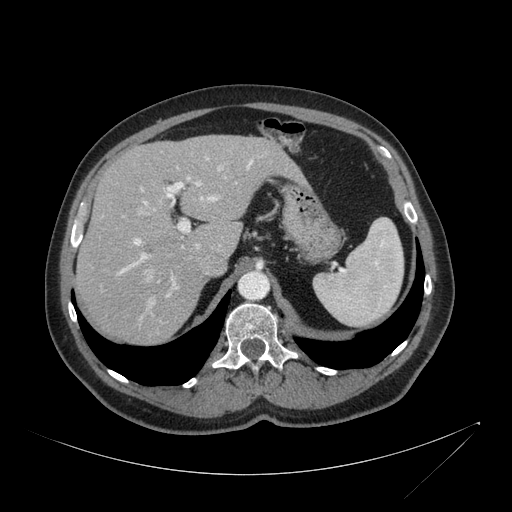 CT slice
The liver is located at (75, 135, 311, 344).